FLAIR magnetic resonance.
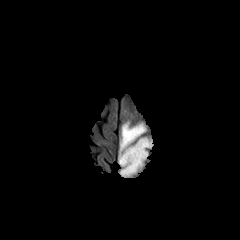
T1-weighted magnetic resonance.
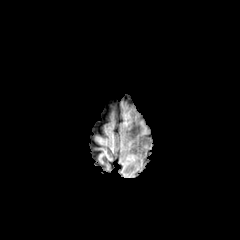
Post-contrast T1-weighted MRI.
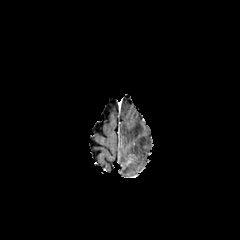
T2-weighted MRI.
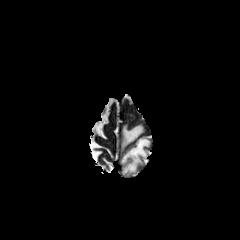
The edema lies within x1=119 y1=126 x2=151 y2=177.